CT slice | Field of view 385 mm wide, 0.80 mm slice spacing | 512x512
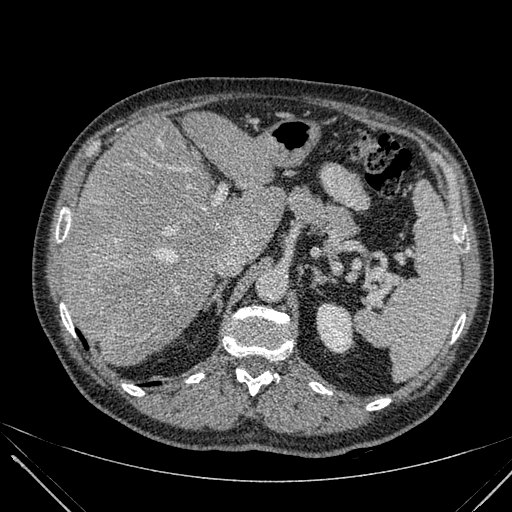

The liver is at [x1=62, y1=111, x2=286, y2=366]. The kidney appears at [x1=317, y1=305, x2=351, y2=351].